Slice 78/171. CT slice.

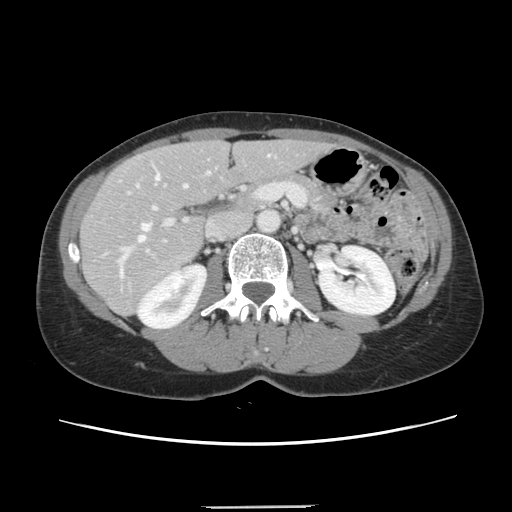

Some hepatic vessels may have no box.
13 hepatic vessel regions are located at l=141, t=223, r=150, b=230; l=183, t=184, r=187, b=186; l=136, t=184, r=138, b=186; l=267, t=154, r=270, b=156; l=153, t=206, r=156, b=209; l=155, t=169, r=158, b=181; l=138, t=235, r=144, b=242; l=146, t=250, r=148, b=252; l=127, t=192, r=130, b=193; l=206, t=171, r=209, b=173; l=184, t=219, r=186, b=220; l=164, t=219, r=172, b=225; l=117, t=248, r=130, b=276.